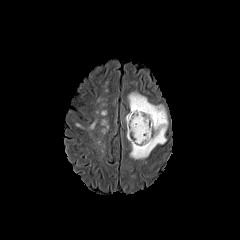
FLAIR MRI.
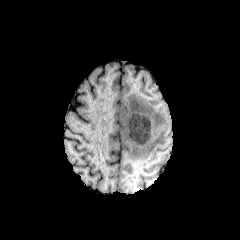
T1-weighted MR image.
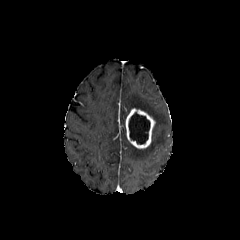
Post-contrast T1-weighted MRI.
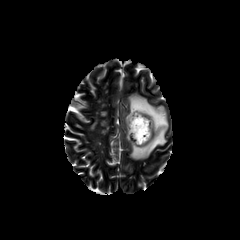
T2-weighted MRI.
Head. Image size 240x240.
non-enhancing tumor core: 128, 112, 150, 144 | enhancing tumor: 125, 109, 154, 149 | edema: 128, 94, 167, 160